CT slice, Slice 425 of 751

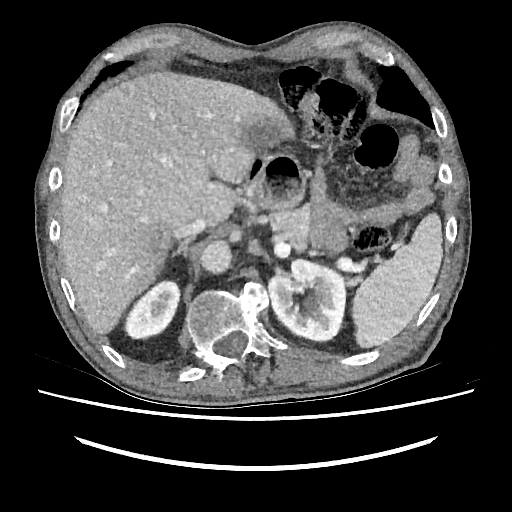 2 kidney regions are located at box(269, 260, 345, 340); box(126, 282, 179, 337). 2 hepatic lesion regions appear at box(242, 117, 285, 154); box(143, 225, 170, 262). The liver is at box(60, 72, 295, 333).